Computed tomography | Liver | Field of view 464 mm wide, 2.50 mm slice spacing | 512x512 px

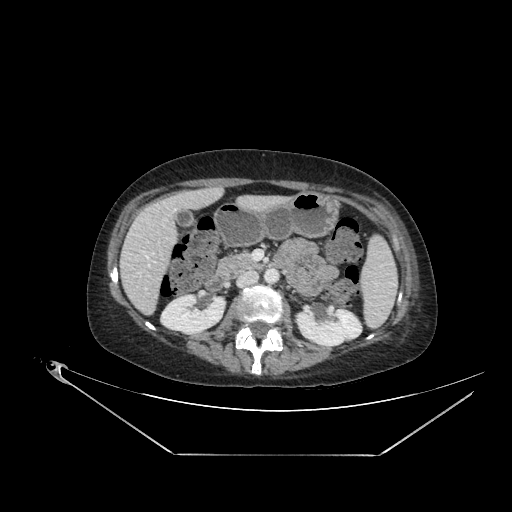

<segmentation>
  <kidney>161:295:224:333, 297:306:361:345</kidney>
  <liver>119:187:220:314</liver>
</segmentation>